Pelvis, Computed tomography

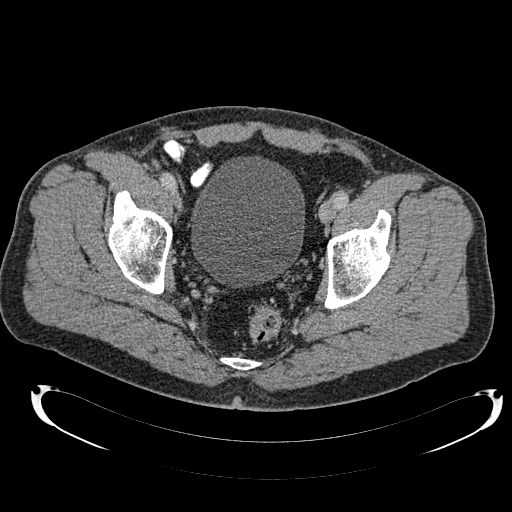 urinary bladder: <bbox>191, 156, 304, 286</bbox>